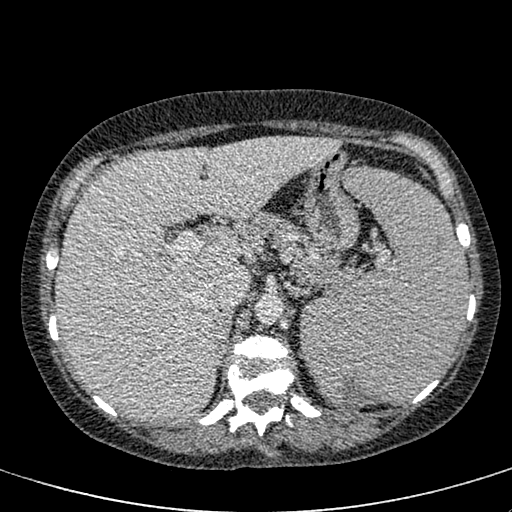
Abdomen. Computed tomography.
liver: [x1=58, y1=138, x2=339, y2=421]